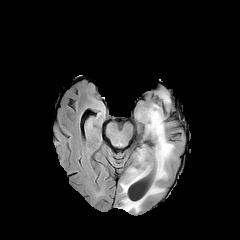
FLAIR magnetic resonance.
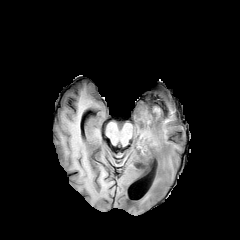
T1-weighted MRI.
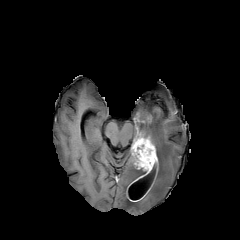
Post-contrast T1-weighted magnetic resonance.
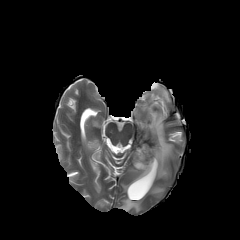
T2-weighted MRI.
Image size 240x240.
<segmentation>
  <enhancing_tumor>region(134, 147, 157, 177)</enhancing_tumor>
  <edema>region(160, 92, 169, 103); region(120, 103, 175, 212)</edema>
  <non-enhancing_tumor_core>region(132, 138, 153, 162)</non-enhancing_tumor_core>
</segmentation>